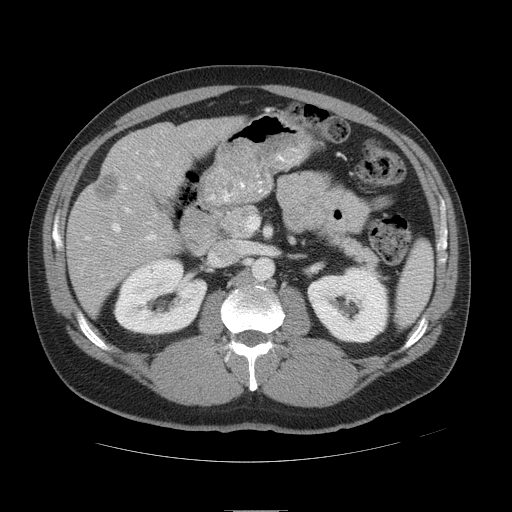

CT slice. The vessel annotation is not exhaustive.
{"liver_tumor": ["bbox=[94, 175, 117, 200]"], "hepatic_vessel": ["bbox=[146, 235, 155, 239]", "bbox=[86, 237, 89, 239]", "bbox=[126, 208, 130, 212]", "bbox=[138, 176, 140, 178]", "bbox=[150, 150, 153, 154]", "bbox=[113, 223, 119, 231]", "bbox=[154, 214, 156, 216]"]}